CT image | 512x512
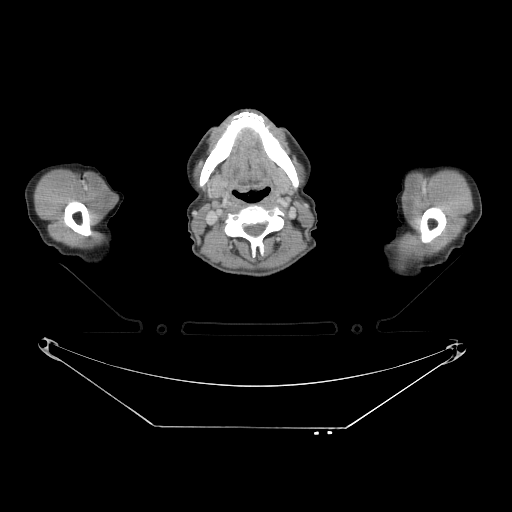 Bone: bounding box 200:112:298:187, 64:201:90:235, 225:205:283:250, 420:207:445:242.